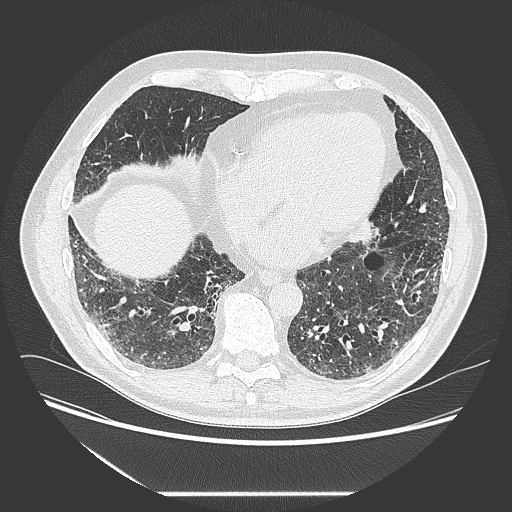

Computed tomography. Thorax. Image size 512x512.

lung_tumor:
  - [x1=348, y1=217, x2=387, y2=260]